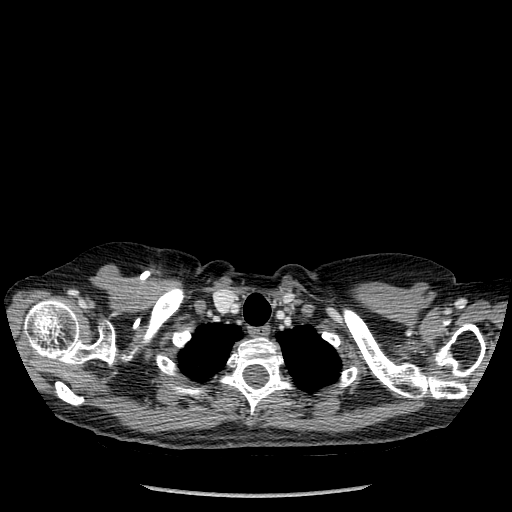
Thorax. CT scan slice.
3 lung regions are bounded by bbox(243, 293, 270, 325); bbox(277, 325, 341, 392); bbox(178, 323, 242, 380). 12 bone regions are bounded by bbox(435, 323, 485, 377); bbox(55, 381, 83, 405); bbox(171, 386, 203, 395); bbox(343, 309, 467, 398); bbox(172, 329, 190, 347); bbox(24, 298, 116, 365); bbox(220, 337, 291, 414); bbox(140, 287, 184, 343); bbox(156, 355, 175, 375); bbox(339, 367, 358, 386); bbox(122, 345, 141, 360); bbox(322, 331, 340, 347).